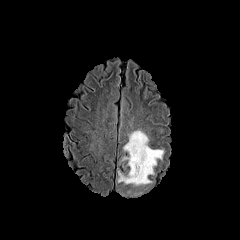
FLAIR MR.
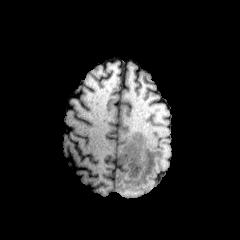
T1-weighted MR of the same slice.
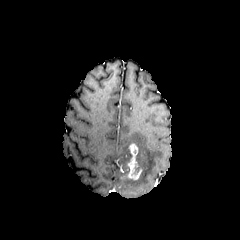
Same slice, post-contrast T1-weighted MR.
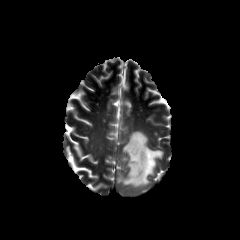
Same slice, T2-weighted MR image.
The edema is bounded by l=115, t=130, r=163, b=196. The enhancing tumor is at l=126, t=144, r=142, b=180.